Field of view 240 mm wide, 1.00 mm slice spacing. Image size 240x240.
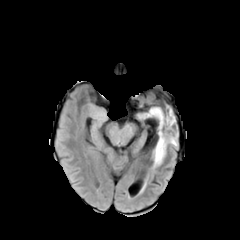
FLAIR MRI.
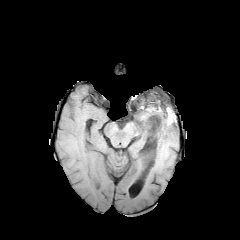
Same slice, T1-weighted MRI.
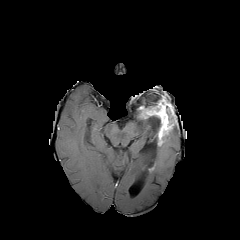
Same slice, post-contrast T1-weighted MRI.
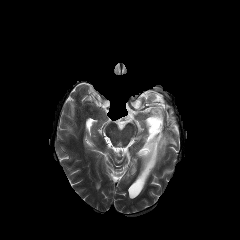
T2-weighted MR.
The non-enhancing tumor core appears at <box>151,116,160,137</box>. The enhancing tumor is at <box>141,100,175,145</box>. The edema is bounded by <box>151,129,178,169</box>.